CT slice, Slice 201/908, Image size 512x512, Lower abdomen 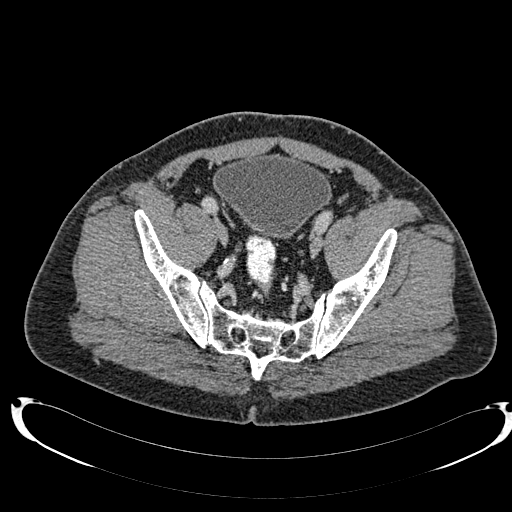
Urinary bladder at (left=215, top=153, right=331, bottom=238).